Slice 44 of 155.
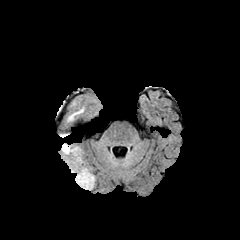
FLAIR MR image.
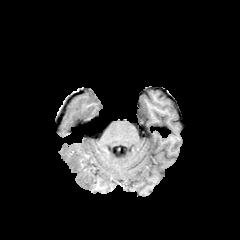
T1-weighted MRI of the same slice.
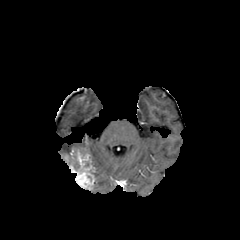
Post-contrast T1-weighted MR.
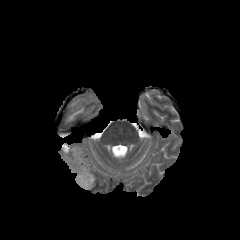
T2-weighted magnetic resonance.
enhancing tumor: bbox=[64, 155, 95, 189] | edema: bbox=[68, 106, 84, 121]; bbox=[62, 144, 69, 152]